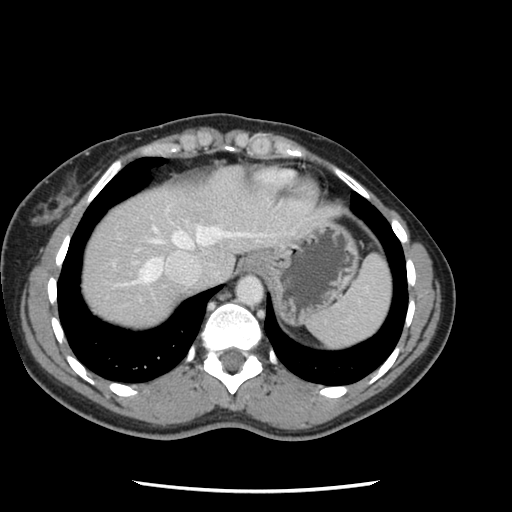
CT slice
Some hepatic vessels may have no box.
<segmentation>
  <hepatic_vessel><bbox>152, 238, 160, 242</bbox>, <bbox>153, 227, 155, 230</bbox>, <bbox>170, 226, 247, 247</bbox>, <bbox>135, 257, 161, 281</bbox></hepatic_vessel>
</segmentation>